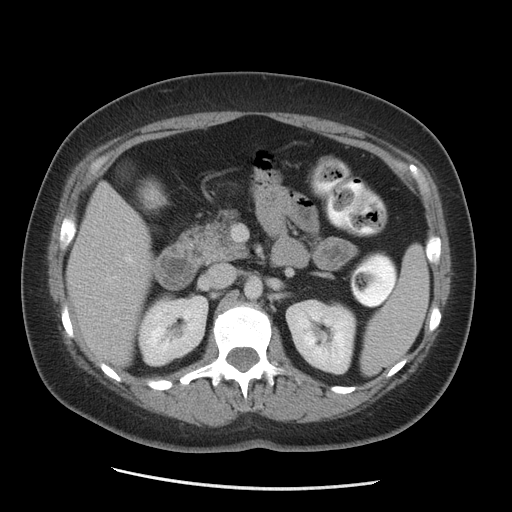

CT scan slice

Liver: bounding box x1=67 y1=183 x2=151 y2=365.
Kidney: bounding box x1=141 y1=302 x2=204 y2=360, x1=288 y1=305 x2=354 y2=370.